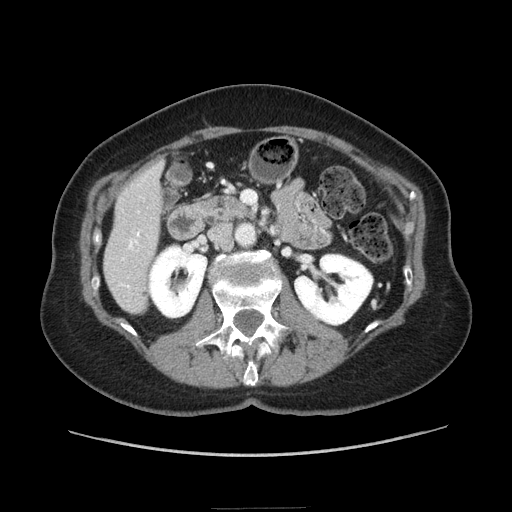

CT | Abdomen
<segmentation>
  <pancreas>[x1=199, y1=196, x2=250, y2=223]</pancreas>
</segmentation>